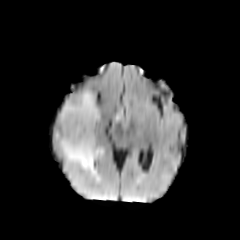
FLAIR MR image.
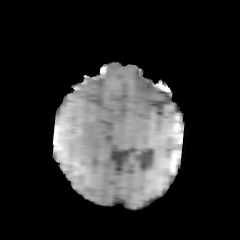
Same slice, T1-weighted magnetic resonance.
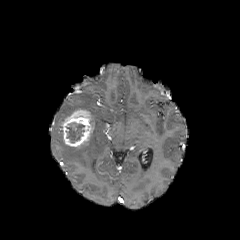
Post-contrast T1-weighted MR.
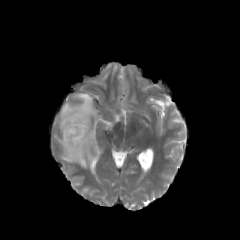
T2-weighted MRI.
240x240. Brain.
enhancing_tumor:
  - [x1=61, y1=109, x2=94, y2=147]
edema:
  - [x1=54, y1=93, x2=102, y2=170]
non-enhancing_tumor_core:
  - [x1=66, y1=123, x2=85, y2=143]